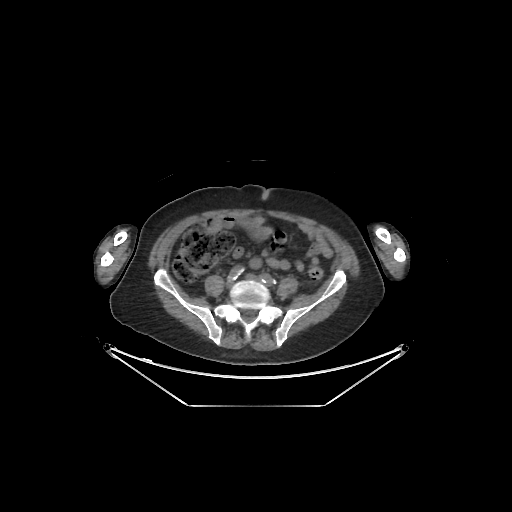
512x512. CT scan slice. Bone at (154,269,221,344), (394,247,405,262), (214,279,282,336), (375,227,390,243), (101,251,113,266), (276,270,345,346), (114,230,127,245).